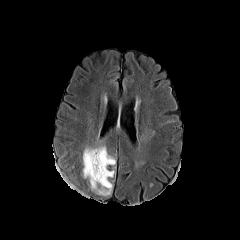
FLAIR magnetic resonance.
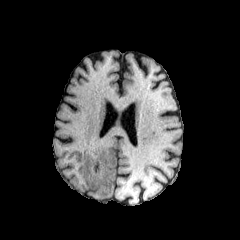
Same slice, T1-weighted MRI.
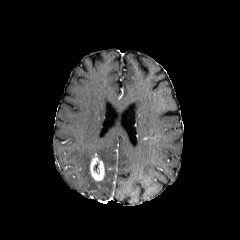
Same slice, post-contrast T1-weighted magnetic resonance.
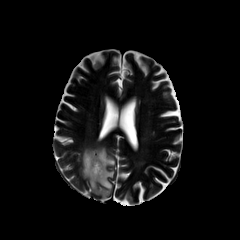
T2-weighted MR image of the same slice.
Head, 240x240
{
  "enhancing_tumor": [
    "<box>90,153,105,181</box>"
  ],
  "edema": [
    "<box>82,147,115,196</box>"
  ]
}